Image size 240x240; Brain; Slice 97/155
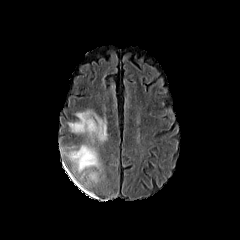
FLAIR MR image.
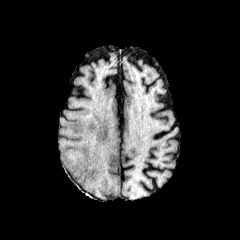
T1-weighted MR image.
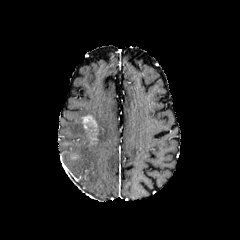
Post-contrast T1-weighted magnetic resonance.
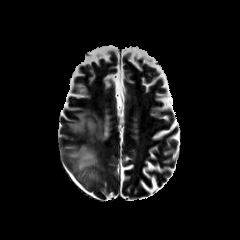
T2-weighted MRI.
<segmentation>
  <enhancing_tumor>(81,114,98,144)</enhancing_tumor>
  <edema>(64,109,107,187)</edema>
</segmentation>